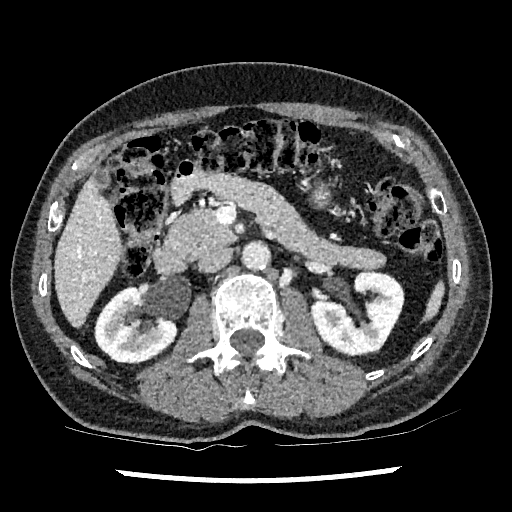
CT image
liver:
  - [55, 174, 122, 325]
kidney:
  - [312, 273, 403, 354]
  - [96, 288, 175, 361]